320x320 | Slice index 4
T2-weighted magnetic resonance.
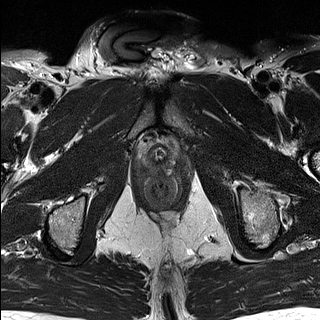
ADC MRI.
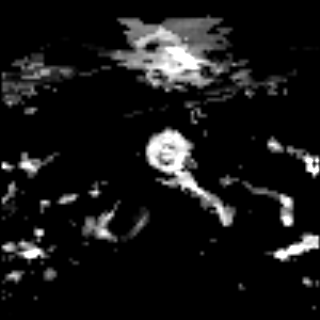
* prostate transition zone: l=144, t=137, r=176, b=167